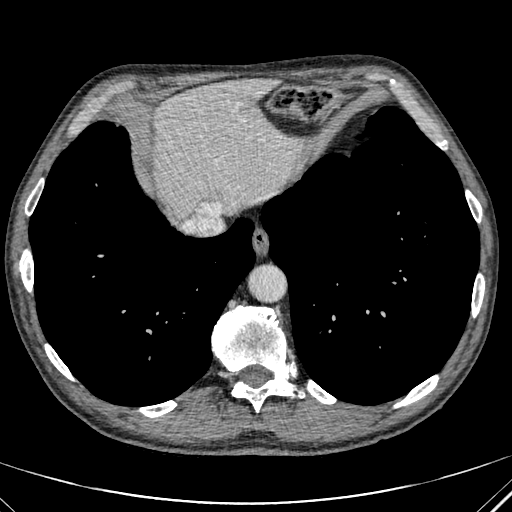 CT image, Liver

Liver = [x1=155, y1=79, x2=289, y2=215].